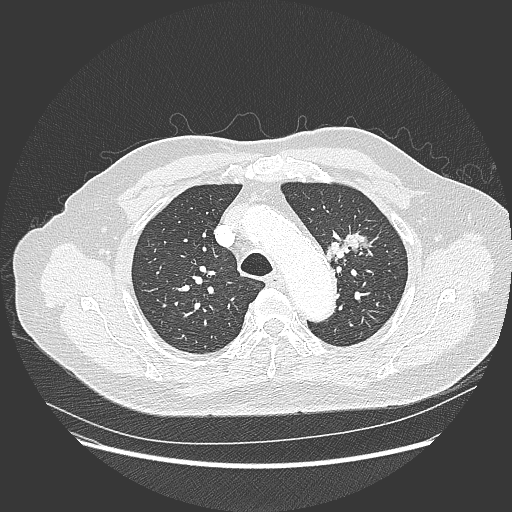
Chest; CT

lung_tumor:
  - {"x1": 324, "y1": 229, "x2": 370, "y2": 264}